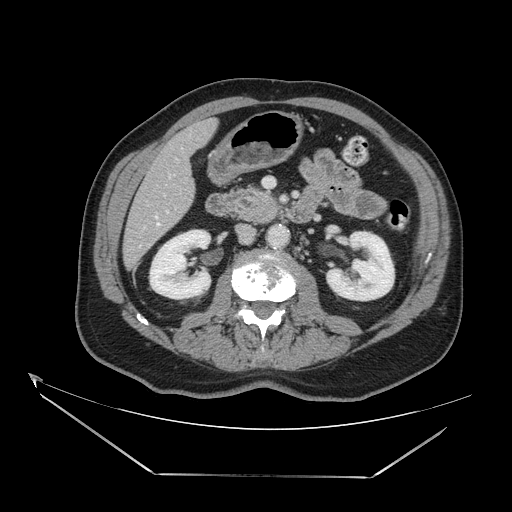

CT image; Abdomen; Image size 512x512

The pancreatic tumor is located at <box>251,197,271,215</box>. The pancreas is at <box>229,187,277,223</box>.